CT slice | Image size 512x512 | Field of view 496 mm wide, 0.80 mm slice spacing
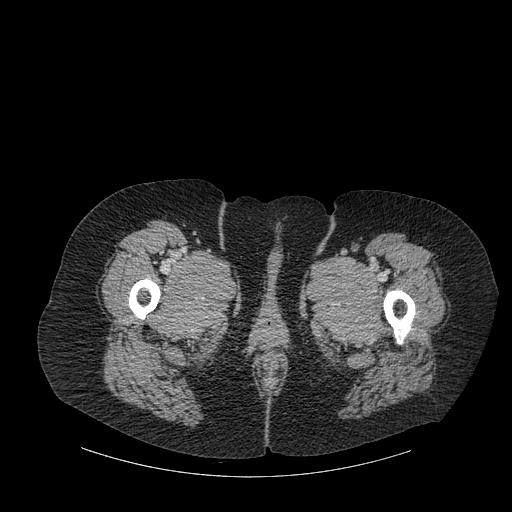
Bone at box=[384, 291, 414, 344]; box=[129, 279, 160, 323].